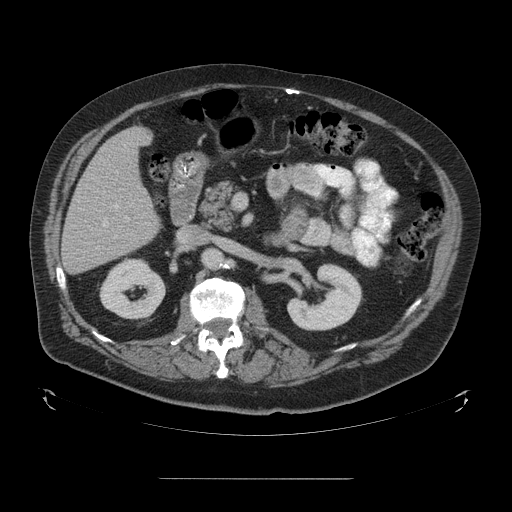 512x512; Abdomen; CT slice

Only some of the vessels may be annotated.
hepatic_vessel:
  - (131,232,132,233)
  - (111,203,119,210)
  - (87,243,89,244)
  - (102,218,108,227)
  - (124,216,129,221)
  - (130,204,132,205)
  - (123,143,125,149)
  - (119,226,121,229)